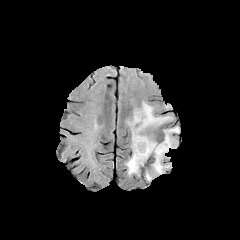
FLAIR MR.
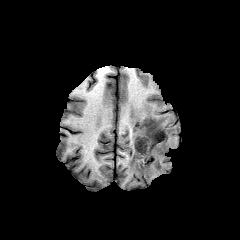
T1-weighted MRI.
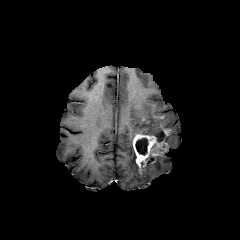
Post-contrast T1-weighted magnetic resonance.
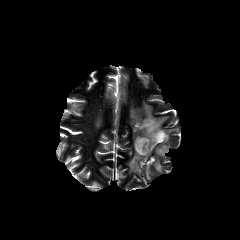
T2-weighted MR.
240x240; Head
Findings:
- edema: 144,127,178,172; 132,103,169,139; 126,150,142,174
- enhancing tumor: 133,134,157,166
- non-enhancing tumor core: 135,138,147,154; 143,129,165,141; 142,119,152,129